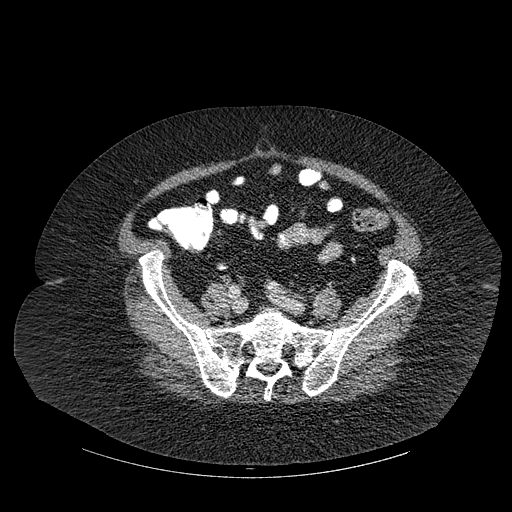
CT
Bone — x1=139 y1=250 x2=418 y2=400.